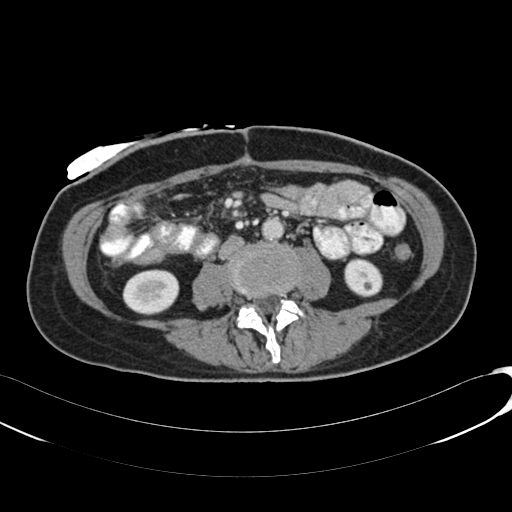

CT image, Abdomen, 512x512

2 kidney regions are bounded by x1=124 y1=271 x2=177 y2=313, x1=345 y1=260 x2=381 y2=295.